CT; Abdomen; 512x512
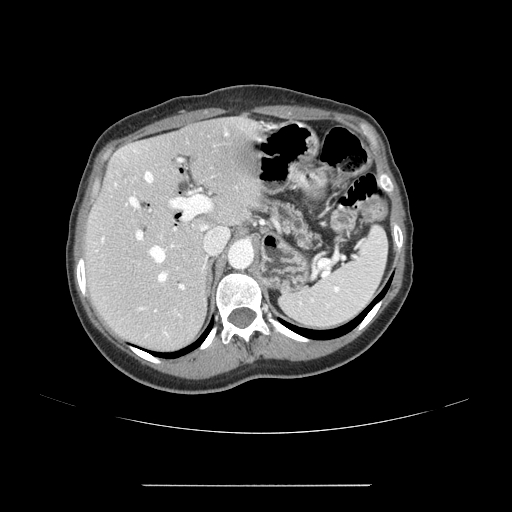 pancreas: region(270, 203, 314, 250)